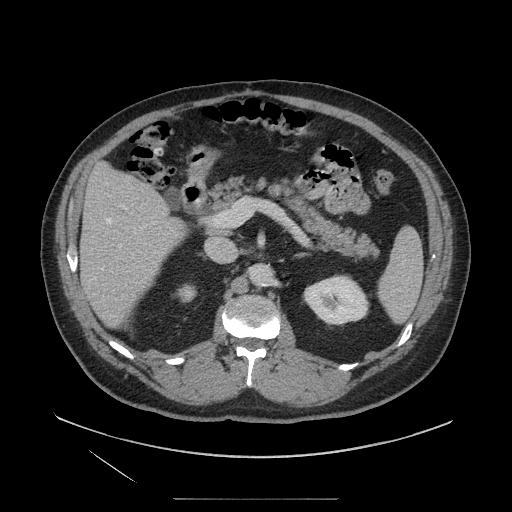

Computed tomography.
The pancreas is bounded by left=193, top=176, right=381, bottom=262.